FLAIR MR.
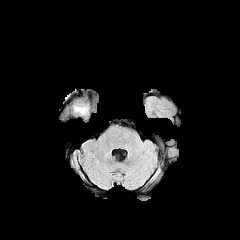
T1-weighted MR.
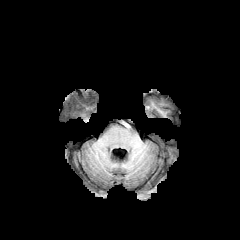
Post-contrast T1-weighted magnetic resonance.
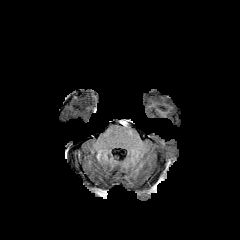
T2-weighted magnetic resonance.
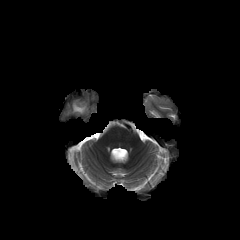
Brain.
Edema at <bbox>74, 105, 88, 114</bbox>.